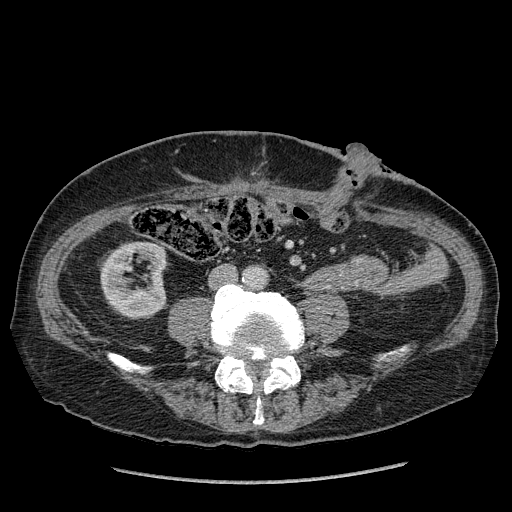

512x512. CT.
Kidney — [101,242,165,317].